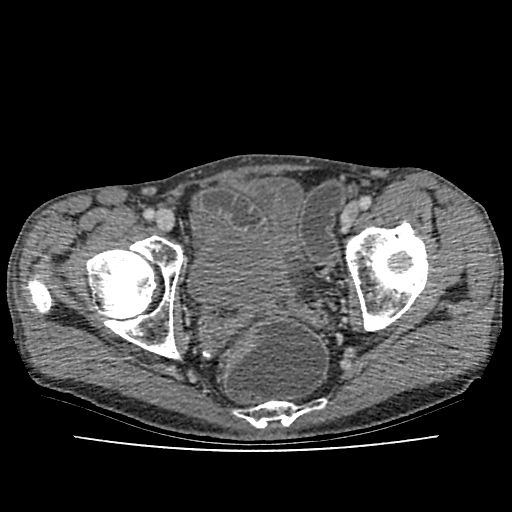
CT image | 512x512 px
The urinary bladder is bounded by 187:177:304:308.